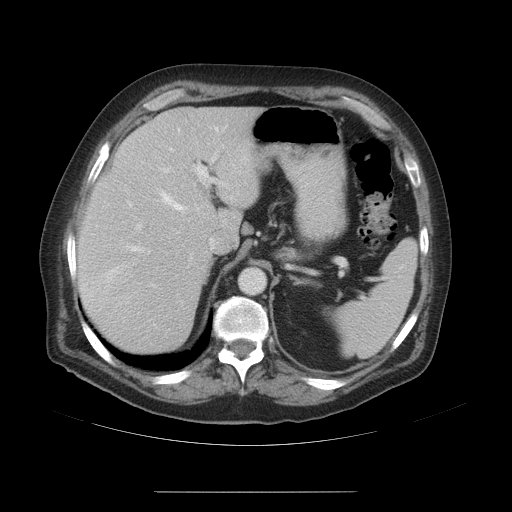 CT scan slice; 512x512
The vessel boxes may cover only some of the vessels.
The liver tumor lies within [81,270,136,319]. The principal 15 hepatic vessel regions (of 17) appear at [112,268,117,269], [212,153,216,161], [136,224,141,229], [122,265,125,266], [151,284,154,286], [222,145,223,147], [191,164,226,186], [129,203,132,206], [148,250,149,253], [161,192,173,204], [129,246,142,250], [171,148,173,151], [162,167,170,172], [215,128,217,130], [174,205,184,210].